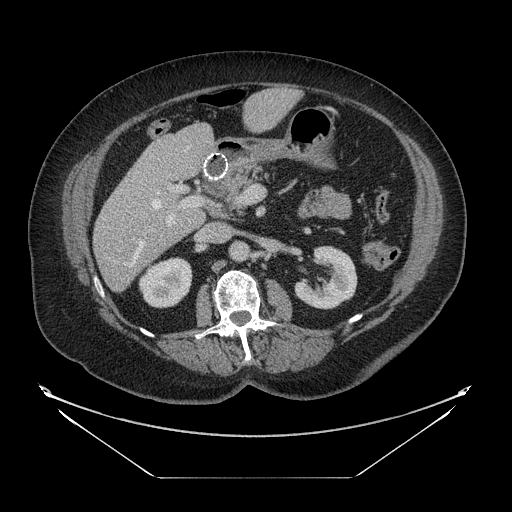

512x512. CT slice. pancreas:
  - l=203, t=166, r=259, b=203